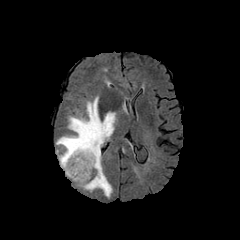
FLAIR MR.
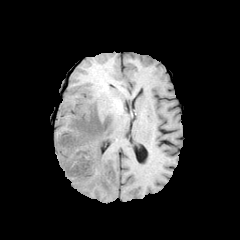
T1-weighted MRI.
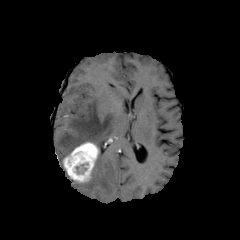
Post-contrast T1-weighted MRI.
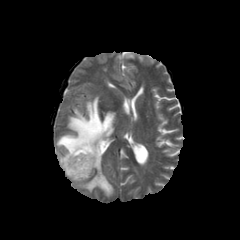
T2-weighted magnetic resonance.
Brain
Annotated regions:
- enhancing tumor: x1=62, y1=142, x2=99, y2=183
- edema: x1=56, y1=96, x2=115, y2=197